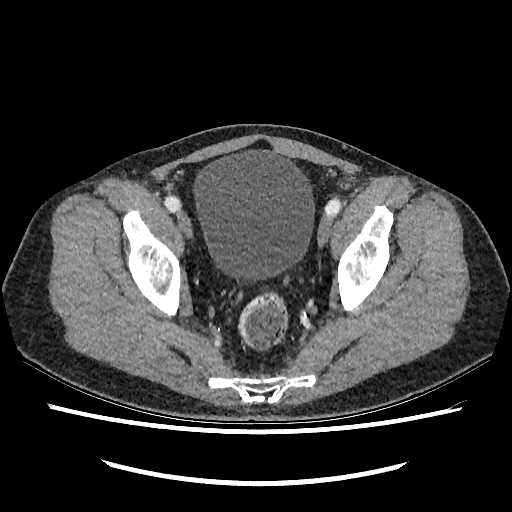
CT slice
Annotated regions:
- urinary bladder: box=[193, 149, 314, 281]